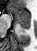
37x51. MR.

The posterior hippocampus is located at <box>17,22,29,29</box>. The anterior hippocampus is located at <box>9,7,30,21</box>.